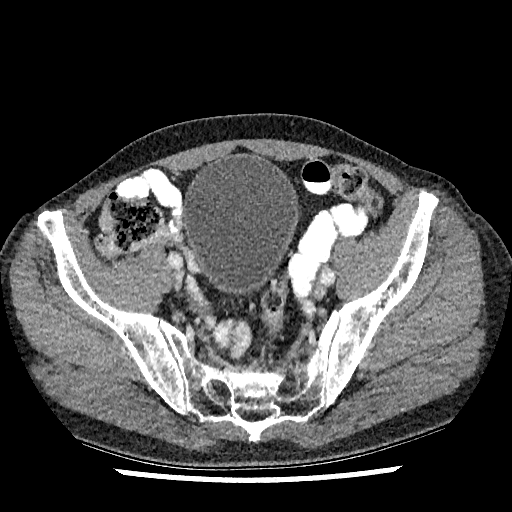 Pelvis. CT.

The urinary bladder is at x1=184 y1=157 x2=296 y2=294.